Image size 240x240, Brain, Slice index 52
FLAIR MRI.
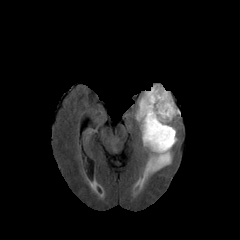
T1-weighted MR.
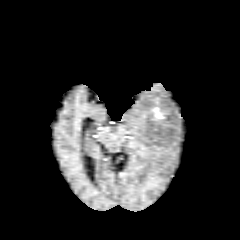
Post-contrast T1-weighted MRI.
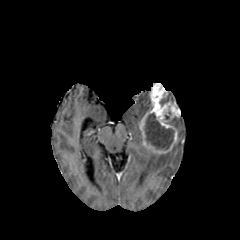
T2-weighted MRI.
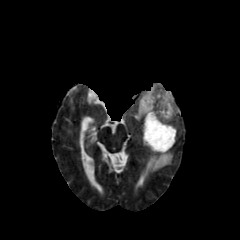
The non-enhancing tumor core is at box=[145, 113, 173, 149]. The enhancing tumor is located at box=[139, 83, 180, 154]. 2 edema regions are located at box=[135, 151, 172, 187]; box=[134, 90, 149, 121].